Field of view 240x240 mm, Head
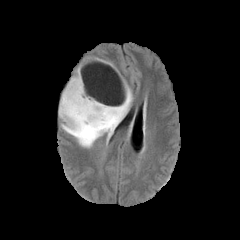
FLAIR MR image.
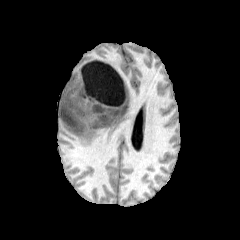
T1-weighted magnetic resonance of the same slice.
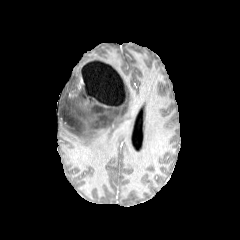
Post-contrast T1-weighted MR image.
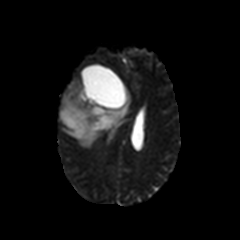
Same slice, T2-weighted MR image.
Annotated regions:
* non-enhancing tumor core: 79,81,85,99; 84,92,121,127; 61,108,83,132
* edema: 83,86,92,97; 58,67,133,148